CT slice 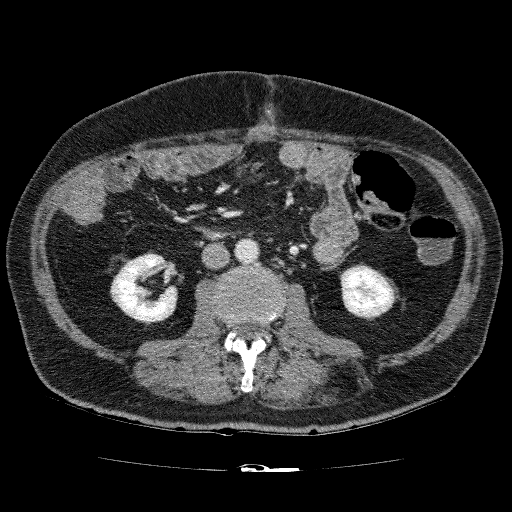 2 kidney regions are bounded by left=111, top=254, right=176, bottom=322; left=341, top=266, right=394, bottom=317.